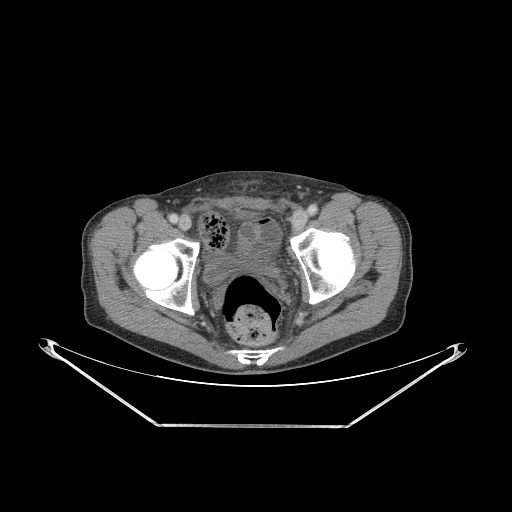 CT slice
bone:
  - [290, 228, 355, 303]
  - [232, 349, 277, 365]
  - [134, 238, 199, 314]